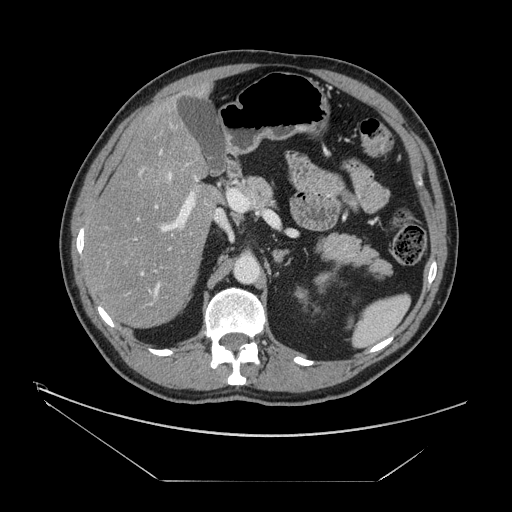
CT scan slice, Abdomen
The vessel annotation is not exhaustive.
3 hepatic vessel regions are bounded by bbox=[161, 192, 194, 230]; bbox=[168, 173, 171, 178]; bbox=[155, 285, 158, 292].